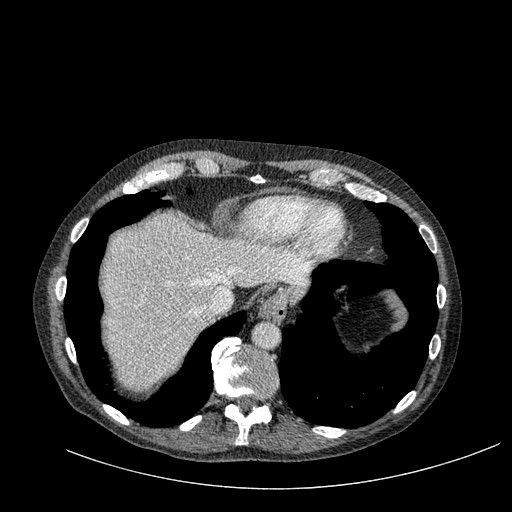 CT; 512x512 px
{"liver": ["region(103, 213, 311, 389)"]}